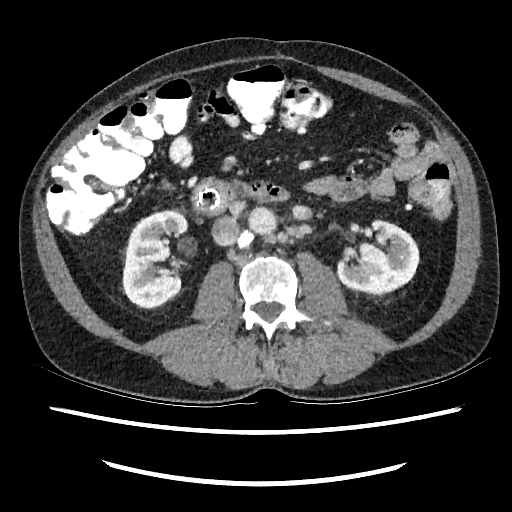

CT image. Image size 512x512.

Segmented structures:
- kidney: [124,211,186,307], [338,221,418,294]